FLAIR MRI.
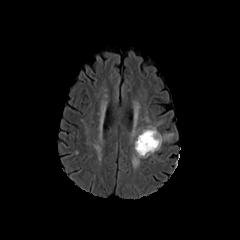
T1-weighted MRI.
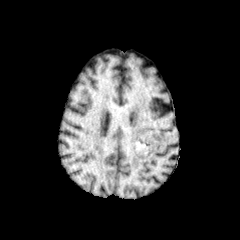
Post-contrast T1-weighted MRI.
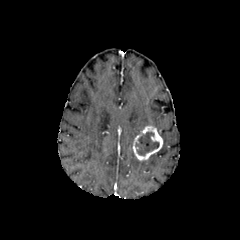
T2-weighted MR image.
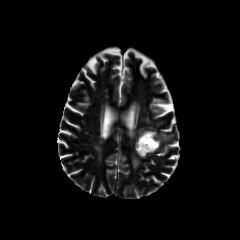
240x240 | Head
3 edema regions are bounded by x1=162 y1=133 x2=173 y2=143, x1=131 y1=151 x2=140 y2=170, x1=128 y1=127 x2=143 y2=143. The non-enhancing tumor core is located at x1=135 y1=131 x2=159 y2=156. The enhancing tumor is bounded by x1=132 y1=125 x2=163 y2=161.